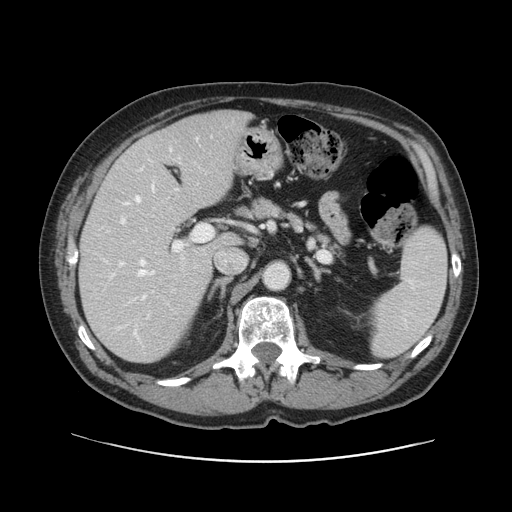

Computed tomography, Abdomen

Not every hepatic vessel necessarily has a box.
Hepatic vessel: (left=119, top=262, right=123, bottom=265), (left=121, top=218, right=124, bottom=222), (left=169, top=148, right=171, bottom=150), (left=138, top=269, right=145, bottom=275), (left=135, top=196, right=139, bottom=201), (left=151, top=184, right=154, bottom=190), (left=135, top=331, right=137, bottom=337), (left=142, top=296, right=145, bottom=298), (left=140, top=260, right=144, bottom=264), (left=152, top=271, right=154, bottom=273), (left=124, top=203, right=129, bottom=204).